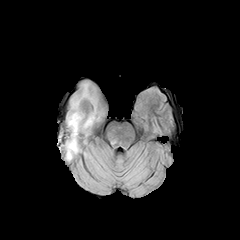
FLAIR MR.
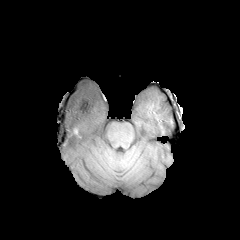
T1-weighted MR image of the same slice.
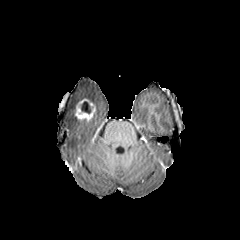
Same slice, post-contrast T1-weighted MRI.
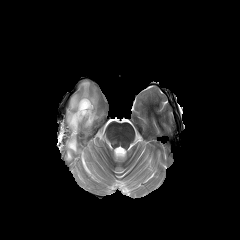
T2-weighted MRI.
Head.
non-enhancing tumor core: left=81, top=101, right=95, bottom=113 | edema: left=62, top=82, right=99, bottom=161 | enhancing tumor: left=75, top=98, right=93, bottom=121